Head
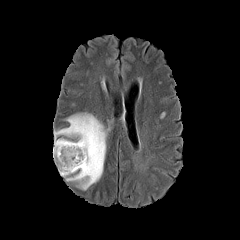
FLAIR magnetic resonance.
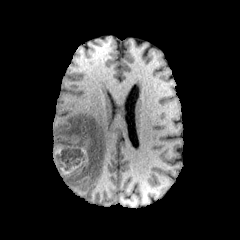
T1-weighted MRI.
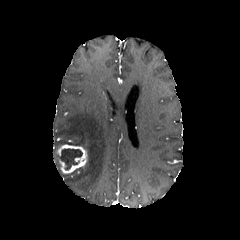
Post-contrast T1-weighted MR.
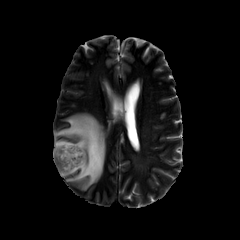
T2-weighted MR image of the same slice.
Edema at {"x1": 52, "y1": 113, "x2": 109, "y2": 190}.
Enhancing tumor at {"x1": 56, "y1": 144, "x2": 87, "y2": 174}.
Non-enhancing tumor core at {"x1": 53, "y1": 148, "x2": 82, "y2": 174}.